Computed tomography, Image width 373 mm 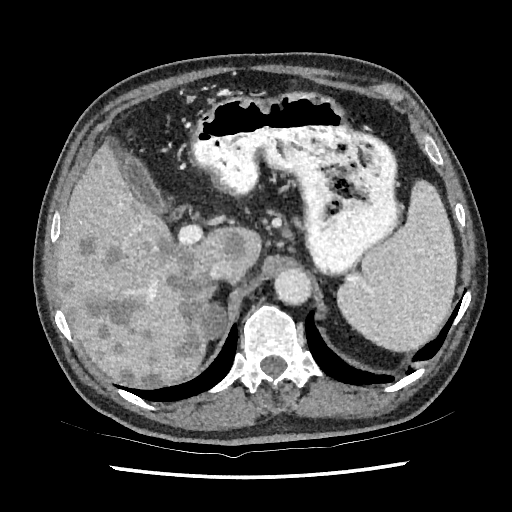
15 hepatic lesion regions are located at x1=93, y1=347, x2=105, y2=358; x1=148, y1=349, x2=161, y2=365; x1=156, y1=239, x2=212, y2=324; x1=97, y1=324, x2=109, y2=338; x1=65, y1=307, x2=76, y2=322; x1=77, y1=238, x2=96, y2=257; x1=142, y1=371, x2=162, y2=385; x1=121, y1=368, x2=133, y2=383; x1=140, y1=327, x2=153, y2=342; x1=221, y1=230, x2=244, y2=260; x1=106, y1=246, x2=127, y2=265; x1=60, y1=277, x2=73, y2=293; x1=172, y1=330, x2=200, y2=359; x1=115, y1=341, x2=123, y2=352; x1=85, y1=295, x2=144, y2=335. 2 liver regions are bounded by x1=185, y1=228, x2=260, y2=283; x1=56, y1=140, x2=204, y2=385.